CT slice. Slice index 68.
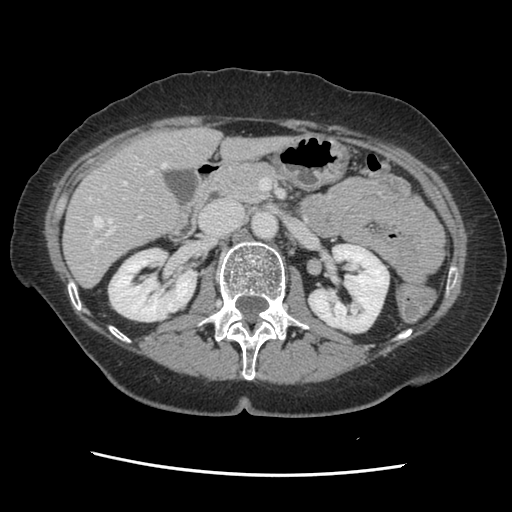 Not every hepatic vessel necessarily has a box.
hepatic vessel: <bbox>107, 219, 114, 234</bbox>, <bbox>123, 181, 126, 184</bbox>, <bbox>89, 197, 90, 200</bbox>, <bbox>149, 171, 152, 173</bbox>, <bbox>91, 247, 93, 249</bbox>, <bbox>95, 240, 100, 243</bbox>, <bbox>137, 215, 140, 218</bbox>, <bbox>162, 162, 165, 167</bbox>, <bbox>94, 217, 103, 227</bbox>